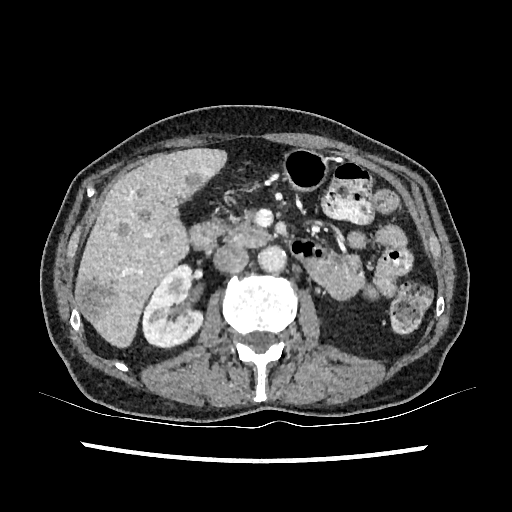
CT image | Liver

Kidney: <bbox>143, 266, 202, 346</bbox>.
Hepatic lesion: <bbox>76, 279, 115, 318</bbox>, <bbox>185, 172, 203, 191</bbox>, <bbox>160, 233, 170, 241</bbox>, <bbox>136, 188, 145, 197</bbox>, <bbox>138, 209, 151, 222</bbox>, <bbox>118, 223, 128, 235</bbox>.
Liver: <bbox>76, 148, 225, 346</bbox>.